CT slice 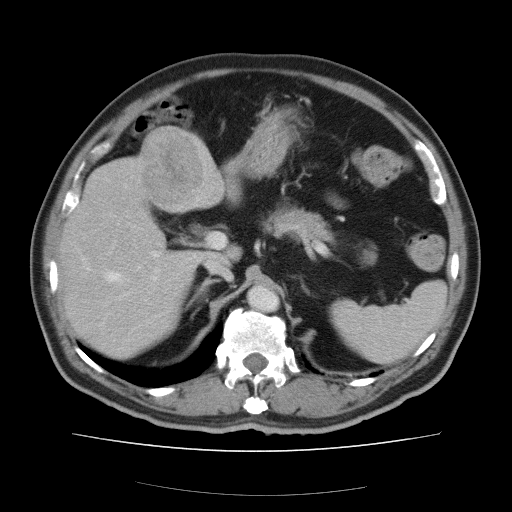

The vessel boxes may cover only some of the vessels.
Segmented structures:
• liver tumor: l=141, t=132, r=199, b=196
• hepatic vessel: l=209, t=233, r=226, b=247; l=105, t=271, r=120, b=281; l=150, t=268, r=160, b=285; l=87, t=267, r=89, b=269; l=151, t=251, r=160, b=259